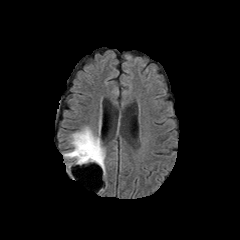
FLAIR MR image.
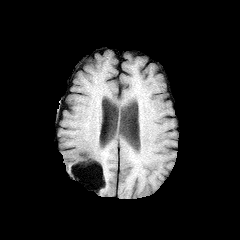
Same slice, T1-weighted MR.
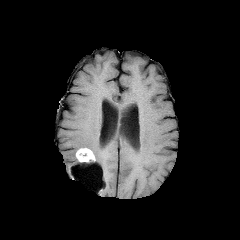
Post-contrast T1-weighted magnetic resonance.
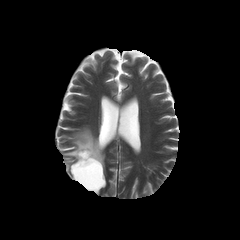
T2-weighted MRI of the same slice.
Findings:
• enhancing tumor: [76,148,95,161]
• non-enhancing tumor core: [76,147,103,166]
• edema: [63,126,100,173], [100,146,105,175]